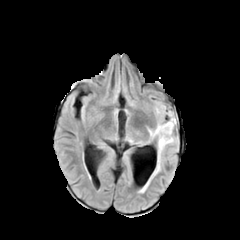
FLAIR MR.
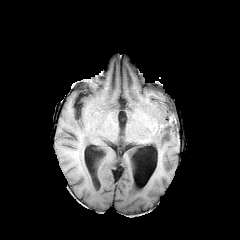
T1-weighted MRI.
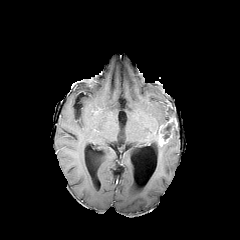
Post-contrast T1-weighted magnetic resonance.
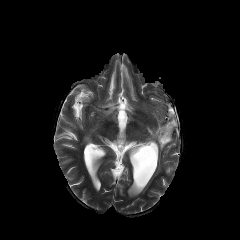
T2-weighted MR.
Image size 240x240.
Annotated regions:
• non-enhancing tumor core: (x1=161, y1=118, x2=175, y2=139)
• enhancing tumor: (x1=158, y1=126, x2=171, y2=145)
• edema: (x1=144, y1=120, x2=178, y2=179), (x1=155, y1=103, x2=174, y2=127)